FLAIR MRI.
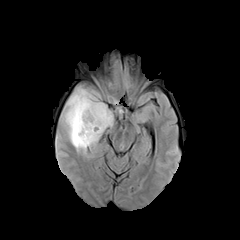
T1-weighted MR.
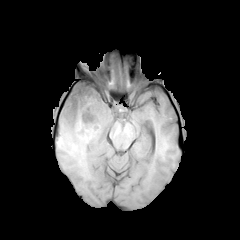
Post-contrast T1-weighted MR image.
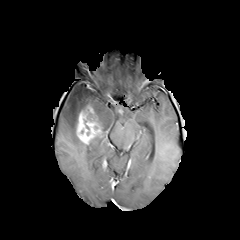
T2-weighted MR.
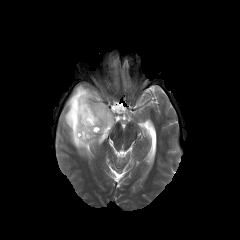
240x240 | Head
Non-enhancing tumor core = <bbox>82, 108, 97, 121</bbox>.
Edema = <bbox>55, 133, 64, 160</bbox>, <bbox>59, 85, 113, 154</bbox>.
Enhancing tumor = <bbox>76, 112, 103, 144</bbox>.